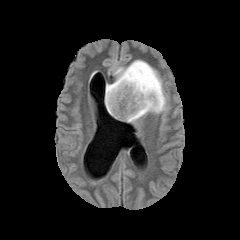
FLAIR MR.
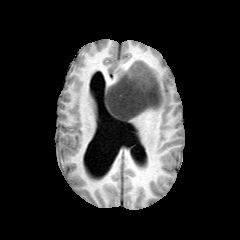
T1-weighted MR.
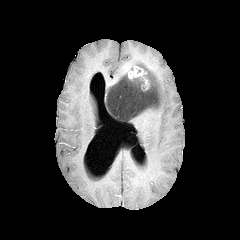
Post-contrast T1-weighted MR.
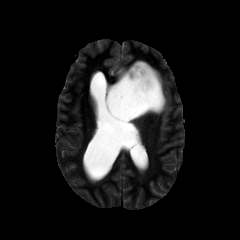
T2-weighted MR image.
Image size 240x240
Non-enhancing tumor core = 105,63,161,122.
Enhancing tumor = 122,63,150,90.
Edema = 105,58,168,123.